Liver. Image width 439 mm. Computed tomography. 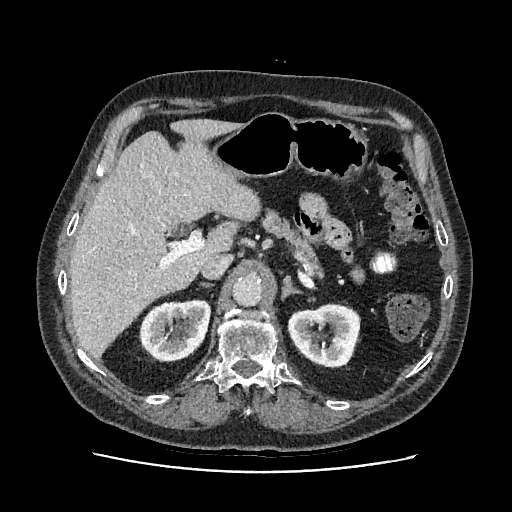

Kidney — (289, 305, 359, 366), (141, 301, 209, 360).
Liver — (71, 120, 258, 356).